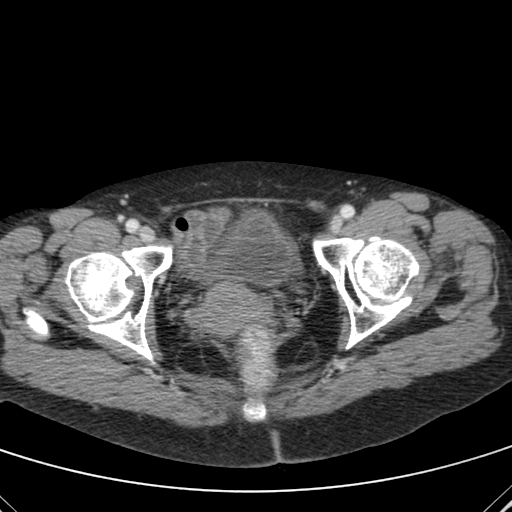
Lower abdomen; Image size 512x512; CT scan slice
Urinary bladder: bounding box <box>192,208,305,289</box>.